CT | 512x512 px | Slice index 85

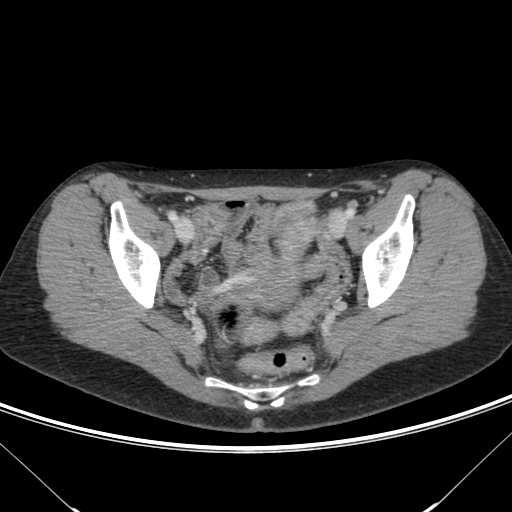
Segmented structures:
* colon tumor: [x1=282, y1=308, x2=313, y2=334], [x1=245, y1=320, x2=277, y2=344]